CT scan slice, 512x512 px, Slice 7/45
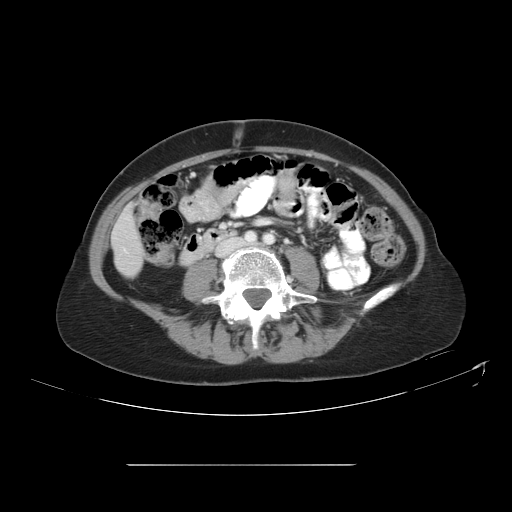

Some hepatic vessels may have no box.
Hepatic vessel at box=[124, 249, 125, 251].